Slice 564 of 630; Abdomen; 512x512 px; CT
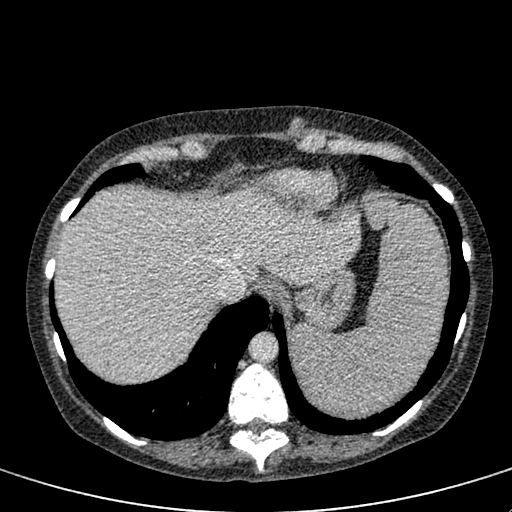

{
  "liver": [
    "x1=57, y1=192, x2=359, y2=383"
  ],
  "hepatic_lesion": [
    "x1=192, y1=230, x2=213, y2=249"
  ]
}